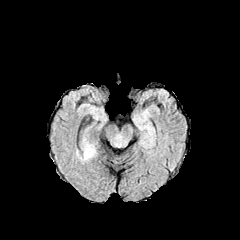
FLAIR magnetic resonance.
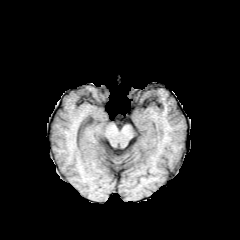
T1-weighted magnetic resonance.
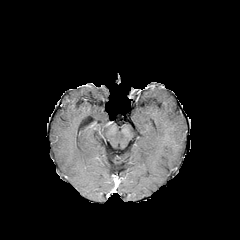
Post-contrast T1-weighted MR.
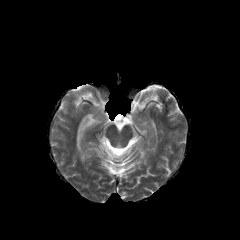
T2-weighted MR image.
Brain
Edema — <box>81,143,96,160</box>.